CT image | Slice 450/537 | Liver

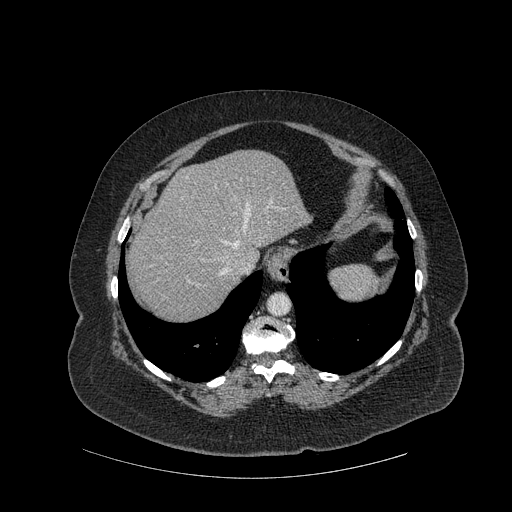

lung:
  - x1=118, y1=250, x2=262, y2=381
  - x1=287, y1=188, x2=414, y2=373
bone:
  - x1=207, y1=376, x2=225, y2=387
  - x1=415, y1=270, x2=422, y2=290
  - x1=252, y1=360, x2=294, y2=382
  - x1=243, y1=319, x2=294, y2=353
  - x1=144, y1=360, x2=170, y2=380
  - x1=319, y1=372, x2=338, y2=381
  - x1=408, y1=220, x2=416, y2=238
  - x1=111, y1=277, x2=117, y2=297
  - x1=378, y1=341, x2=401, y2=364
liver:
  - x1=130, y1=150, x2=310, y2=322